CT, Image width 306 mm, Pelvis, Slice 23/333

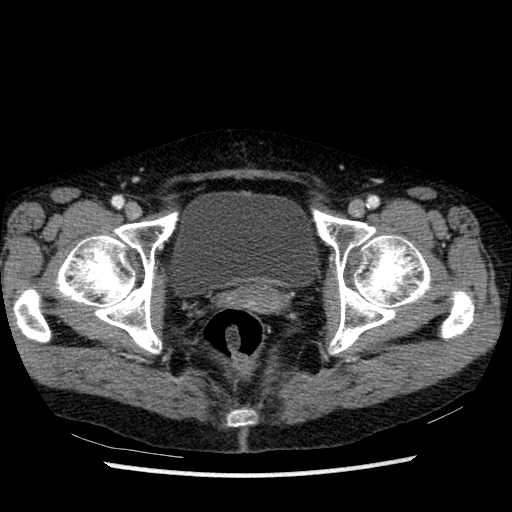 The urinary bladder lies within [x1=166, y1=191, x2=320, y2=297].